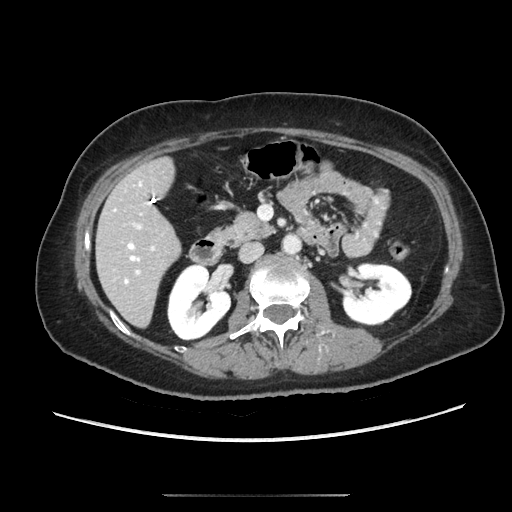 Computed tomography
{"pancreas": ["x1=229, y1=213, x2=273, y2=244"]}